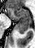 MRI.
Anterior hippocampus: bounding box <box>7,7,29,21</box>.
Posterior hippocampus: bounding box <box>16,22,29,33</box>.